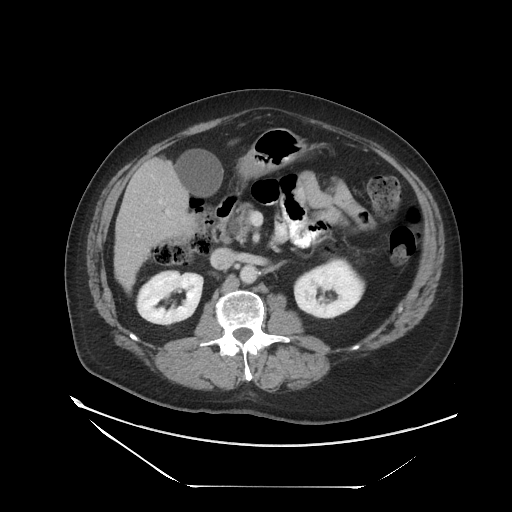 CT slice

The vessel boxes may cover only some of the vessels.
2 hepatic vessel regions appear at box(166, 209, 174, 216); box(159, 199, 161, 203).